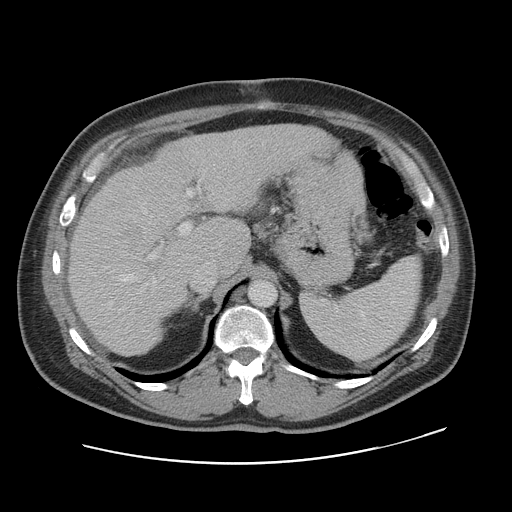

CT slice
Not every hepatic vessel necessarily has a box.
<segmentation partial="true">
  <hepatic_vessel shown="15" total="18">box(148, 251, 158, 258); box(132, 297, 135, 299); box(215, 176, 220, 183); box(141, 207, 147, 213); box(199, 177, 203, 181); box(148, 214, 152, 223); box(197, 183, 200, 191); box(179, 222, 192, 235); box(185, 189, 193, 196); box(153, 276, 156, 284); box(160, 241, 163, 247); box(120, 273, 138, 281); box(207, 185, 210, 189); box(139, 283, 147, 293); box(195, 255, 199, 259)</hepatic_vessel>
</segmentation>